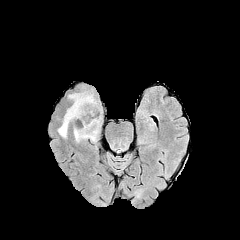
FLAIR MR image.
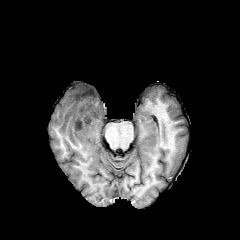
Same slice, T1-weighted MR image.
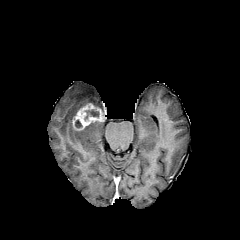
Post-contrast T1-weighted MR.
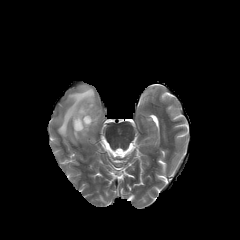
T2-weighted MR image of the same slice.
Image size 240x240
Enhancing tumor = x1=72 y1=103 x2=102 y2=129.
Edema = x1=58 y1=89 x2=97 y2=137, x1=73 y1=121 x2=99 y2=142.
Non-enhancing tumor core = x1=75 y1=120 x2=82 y2=129, x1=86 y1=108 x2=99 y2=118.